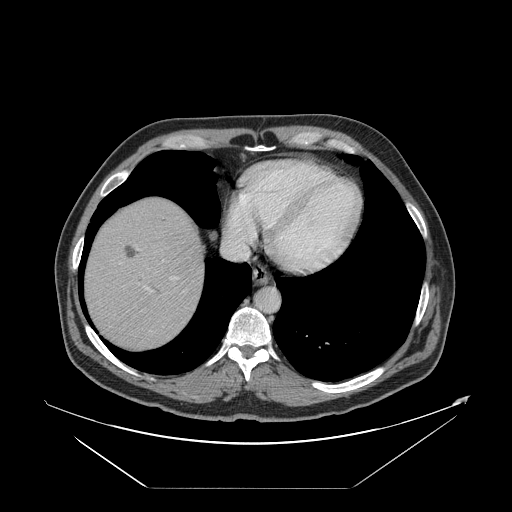 Computed tomography.
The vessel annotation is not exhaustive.
Hepatic vessel at [171,277,176,279], [143,286,151,291], [223,229,254,259].